CT slice, Abdomen, Slice 472/685

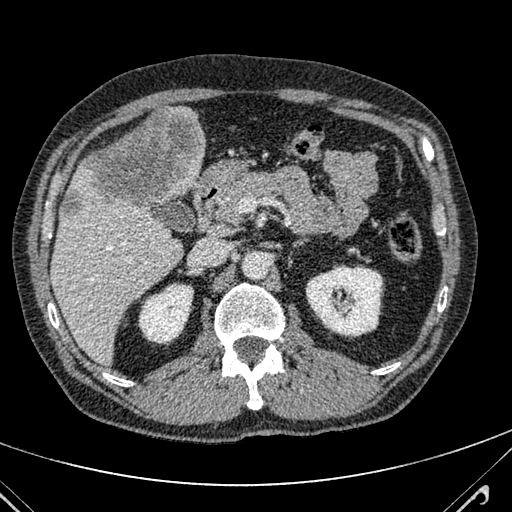 3 liver regions are bounded by {"x1": 51, "y1": 157, "x2": 181, "y2": 363}, {"x1": 169, "y1": 108, "x2": 197, "y2": 124}, {"x1": 157, "y1": 156, "x2": 203, "y2": 203}. 2 hepatic lesion regions appear at {"x1": 60, "y1": 188, "x2": 85, "y2": 214}, {"x1": 84, "y1": 108, "x2": 204, "y2": 207}.